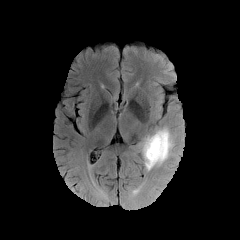
FLAIR MR.
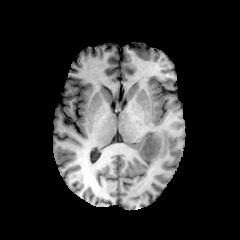
T1-weighted MRI.
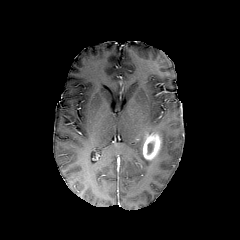
Post-contrast T1-weighted magnetic resonance.
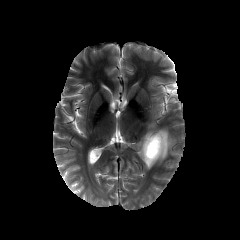
T2-weighted MR.
Brain
Non-enhancing tumor core — 147, 142, 154, 154.
Enhancing tumor — 142, 133, 160, 159.
Edema — 140, 127, 174, 172.